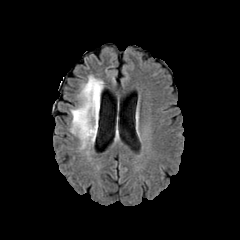
FLAIR MR.
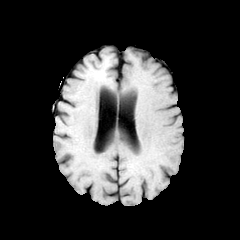
T1-weighted magnetic resonance of the same slice.
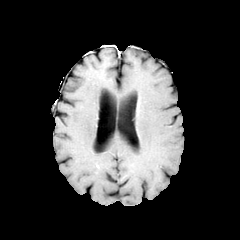
Post-contrast T1-weighted MRI.
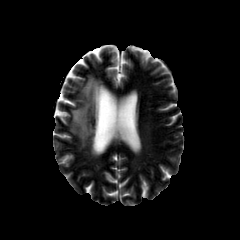
T2-weighted MR image.
edema:
  - (70, 75, 103, 149)